FLAIR magnetic resonance.
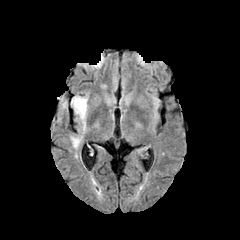
T1-weighted MR image.
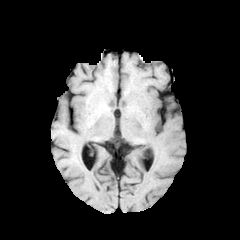
Post-contrast T1-weighted magnetic resonance.
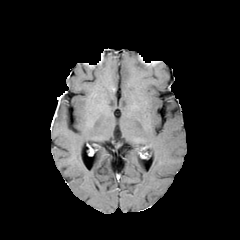
T2-weighted MR image.
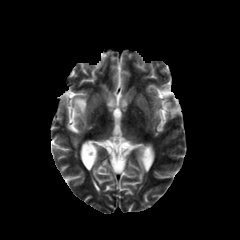
Edema: bounding box (x1=70, y1=94, x2=88, y2=148).